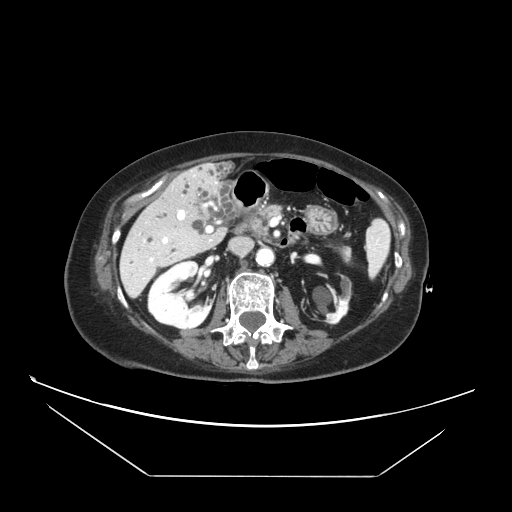
CT scan slice.
2 pancreas regions are bounded by (246, 206, 281, 239), (340, 248, 350, 259). The pancreatic tumor is bounded by (257, 222, 264, 234).